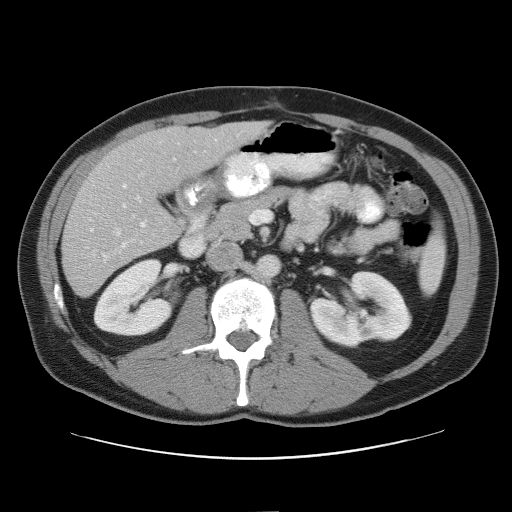

Abdomen; Image size 512x512; CT
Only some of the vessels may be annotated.
<segmentation partial="true">
  <hepatic_vessel shown="15" total="19">{"x1": 122, "y1": 184, "x2": 125, "y2": 187}, {"x1": 90, "y1": 228, "x2": 92, "y2": 230}, {"x1": 214, "y1": 139, "x2": 216, "y2": 141}, {"x1": 102, "y1": 254, "x2": 107, "y2": 261}, {"x1": 136, "y1": 196, "x2": 140, "y2": 200}, {"x1": 114, "y1": 228, "x2": 120, "y2": 235}, {"x1": 121, "y1": 243, "x2": 126, "y2": 247}, {"x1": 92, "y1": 251, "x2": 95, "y2": 256}, {"x1": 140, "y1": 221, "x2": 146, "y2": 228}, {"x1": 122, "y1": 205, "x2": 125, "y2": 207}, {"x1": 139, "y1": 241, "x2": 141, "y2": 243}, {"x1": 236, "y1": 133, "x2": 240, "y2": 136}, {"x1": 89, "y1": 218, "x2": 91, "y2": 221}, {"x1": 139, "y1": 172, "x2": 143, "y2": 176}, {"x1": 138, "y1": 160, "x2": 140, "y2": 161}</hepatic_vessel>
</segmentation>